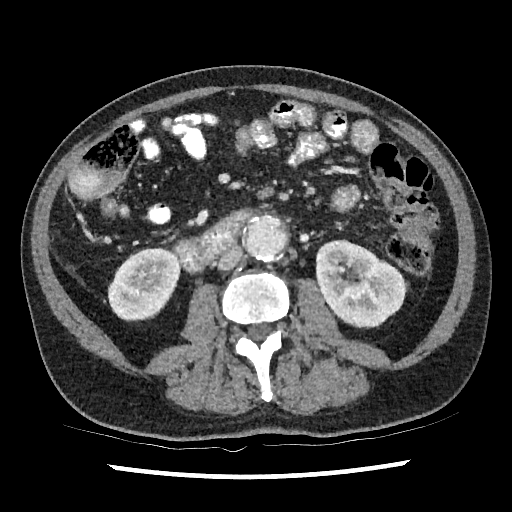

CT scan slice. Segmented structures:
* kidney: <bbox>316, 241, 405, 326</bbox>, <bbox>108, 249, 180, 319</bbox>